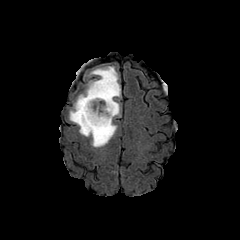
FLAIR MRI.
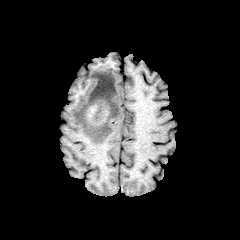
T1-weighted magnetic resonance.
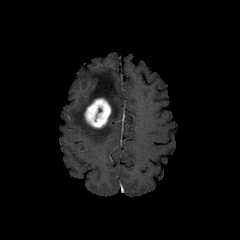
Post-contrast T1-weighted MR.
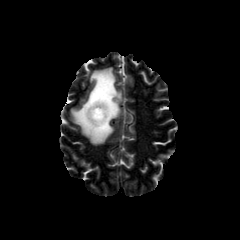
T2-weighted magnetic resonance.
Brain | Image size 240x240
{
  "edema": [
    "left=69, top=66, right=121, bottom=147"
  ],
  "enhancing_tumor": [
    "left=84, top=97, right=112, bottom=128"
  ]
}